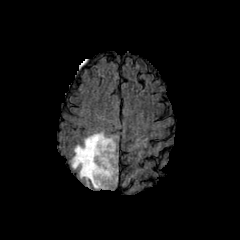
FLAIR MR.
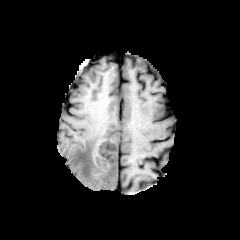
T1-weighted MR image.
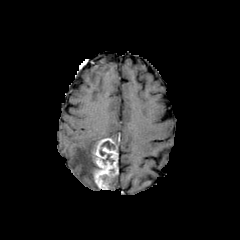
Post-contrast T1-weighted MR.
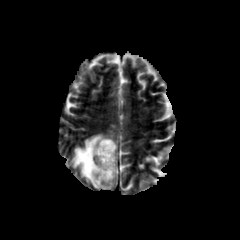
T2-weighted MR image.
Head, 240x240
Edema at (70, 132, 107, 188).
Non-enhancing tumor core at (102, 141, 114, 148).
Enhancing tumor at (92, 138, 118, 189).